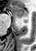

Medial temporal lobe | MR
2 anterior hippocampus regions are located at (x1=24, y1=20, x2=27, y2=21), (x1=13, y1=6, x2=26, y2=18).